Slice index 22, Hippocampus, MR image

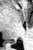
The posterior hippocampus appears at [7,40,16,43].